Image size 240x240.
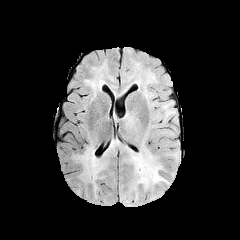
FLAIR MR image.
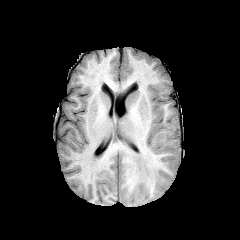
Same slice, T1-weighted MR.
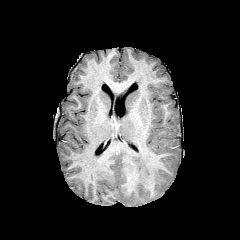
Post-contrast T1-weighted MR image.
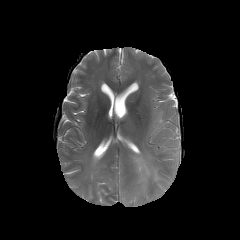
T2-weighted MRI of the same slice.
Findings:
* edema: (x1=78, y1=144, x2=104, y2=185), (x1=130, y1=150, x2=168, y2=193)